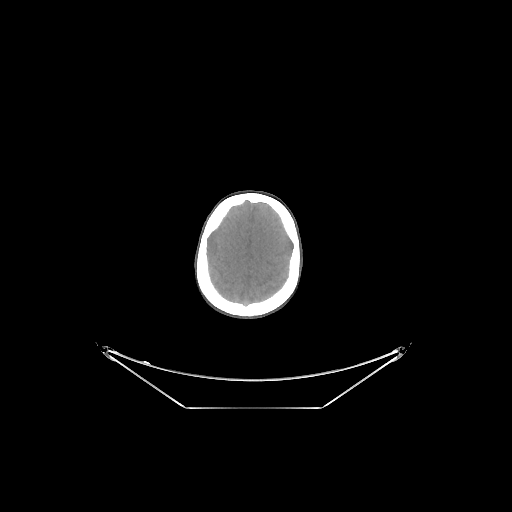 CT scan slice
bone: 197, 193, 299, 316 | brain: 207, 201, 293, 305